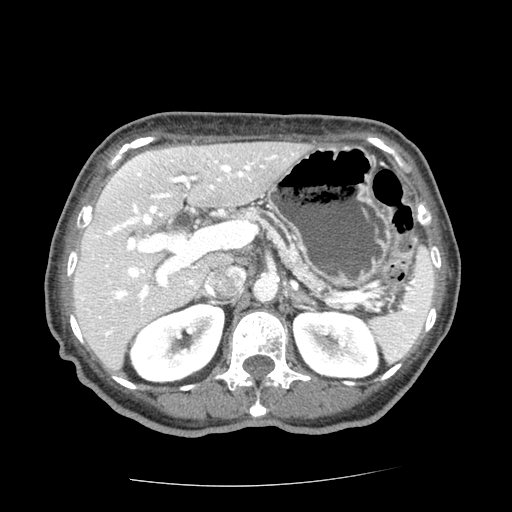
CT image; Image size 512x512

Pancreas — bbox(234, 207, 329, 289).